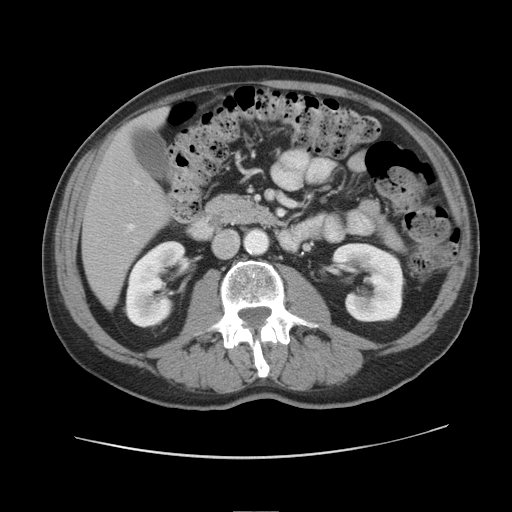
Abdomen. CT image. The pancreas is at rect(224, 197, 260, 225).